Slice index 68 | Image width 240 mm
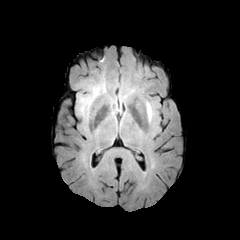
FLAIR MRI.
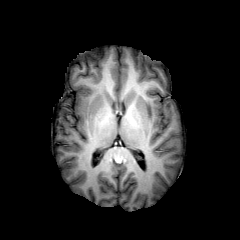
T1-weighted MR of the same slice.
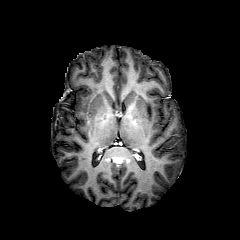
Same slice, post-contrast T1-weighted magnetic resonance.
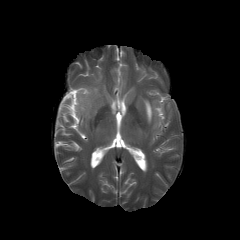
T2-weighted MR.
Edema = x1=146, y1=101, x2=153, y2=122.